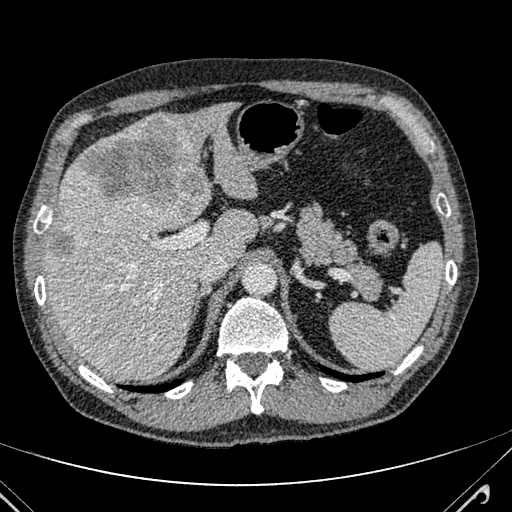

Abdomen; 512x512 px; CT image

Segmented structures:
* liver: box(47, 155, 255, 378); box(96, 122, 144, 144); box(158, 103, 256, 197)
* hepatic lesion: box(81, 117, 207, 211); box(49, 234, 74, 256)